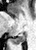 MRI slice | Hippocampus
The posterior hippocampus lies within (14,33,25,43).